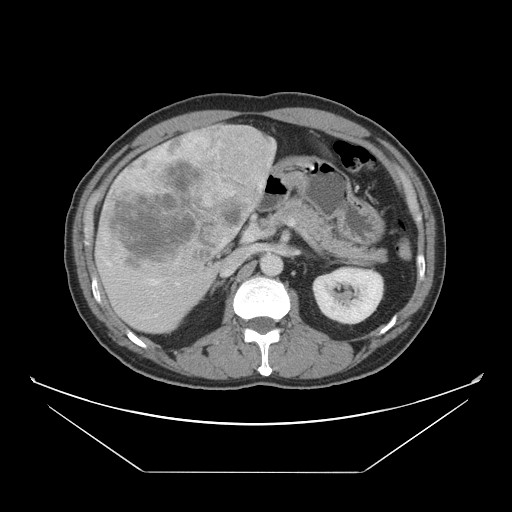
Computed tomography; Liver
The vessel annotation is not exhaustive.
6 hepatic vessel regions are located at left=155, top=314, right=157, bottom=316; left=148, top=279, right=162, bottom=285; left=105, top=261, right=111, bottom=265; left=179, top=287, right=182, bottom=287; left=175, top=282, right=178, bottom=285; left=99, top=264, right=102, bottom=266. The liver tumor appears at left=105, top=127, right=274, bottom=268.